Abdomen. Computed tomography.
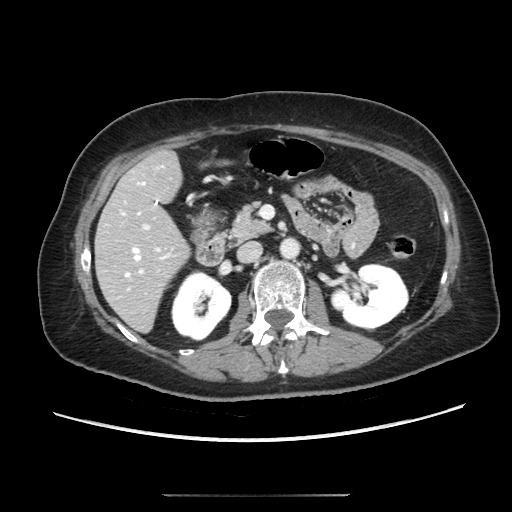

Segmented structures:
• pancreas: 232, 205, 269, 243